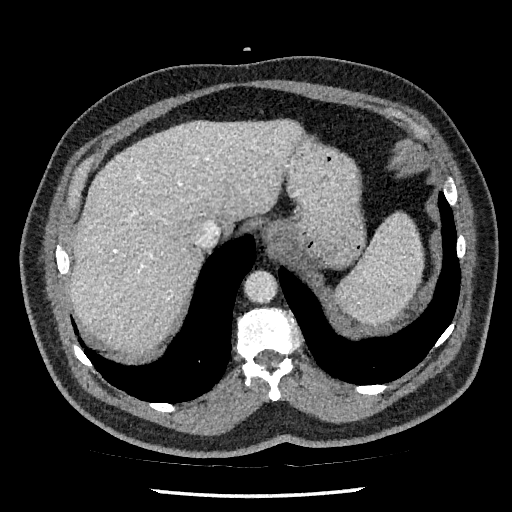 Computed tomography

liver:
  - {"x1": 71, "y1": 121, "x2": 299, "y2": 353}